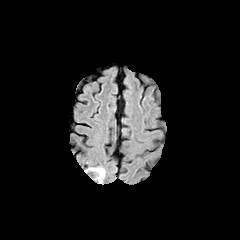
FLAIR MR image.
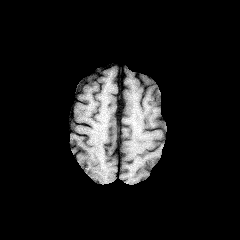
Same slice, T1-weighted MR image.
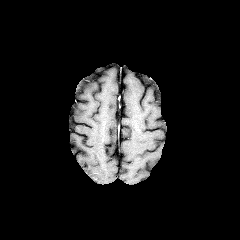
Post-contrast T1-weighted magnetic resonance.
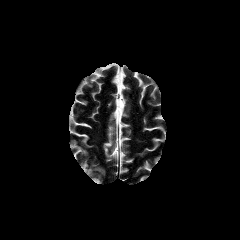
T2-weighted MR of the same slice.
240x240 px
Edema = box=[87, 166, 105, 182].